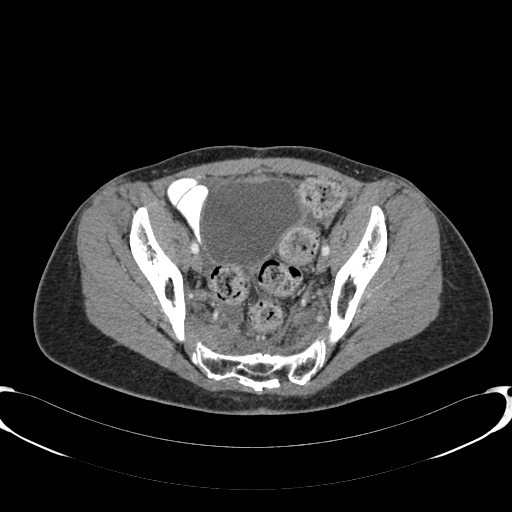

CT slice

urinary_bladder:
  - <bbox>203, 180, 300, 265</bbox>